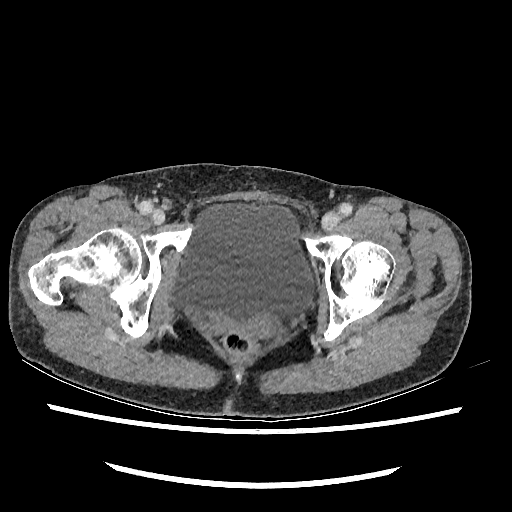 CT | Lower abdomen | 512x512

The urinary bladder lies within region(168, 200, 314, 330).